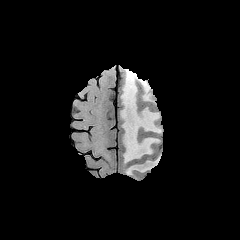
FLAIR MRI.
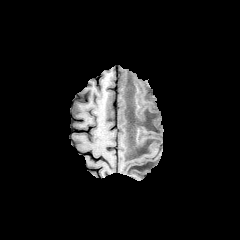
T1-weighted MRI.
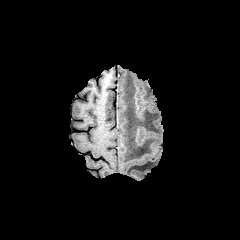
Post-contrast T1-weighted magnetic resonance of the same slice.
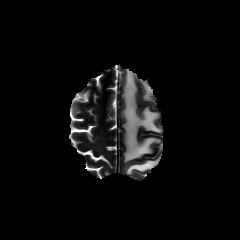
T2-weighted magnetic resonance.
240x240 px
edema: (x1=121, y1=69, x2=159, y2=174)